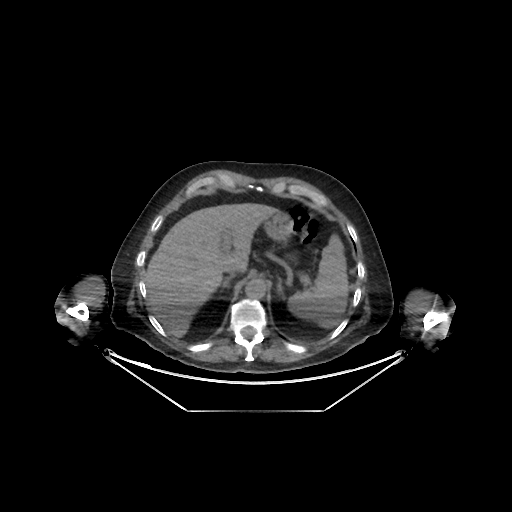

Liver; CT scan slice
{
  "liver": [
    "<bbox>141, 203, 276, 337</bbox>"
  ]
}